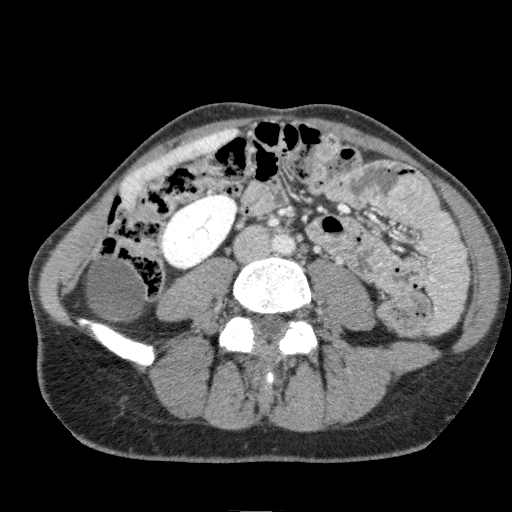

CT scan slice
Annotated regions:
• liver: left=121, top=129, right=237, bottom=209
• kidney: left=162, top=195, right=236, bottom=267